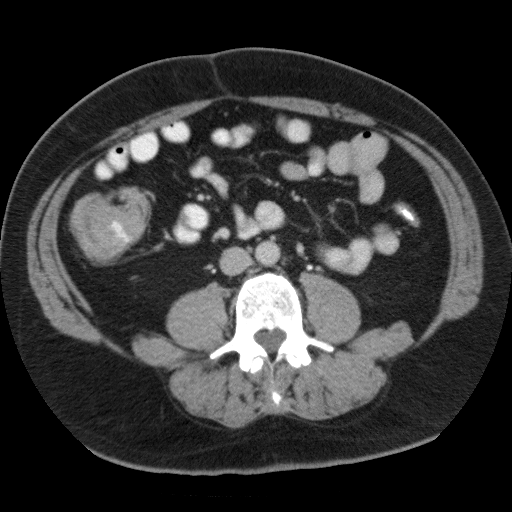

CT slice, 512x512
Findings:
- colon tumor: bbox(71, 187, 148, 262)